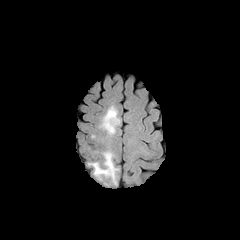
FLAIR magnetic resonance.
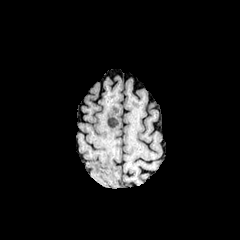
T1-weighted magnetic resonance of the same slice.
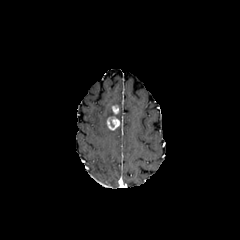
Post-contrast T1-weighted magnetic resonance.
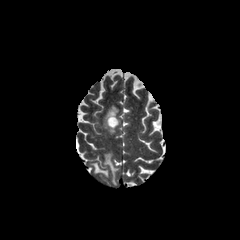
T2-weighted MRI.
Brain. 240x240.
Findings:
• enhancing tumor: x1=106 y1=116 x2=120 y2=130, x1=111 y1=104 x2=119 y2=114
• edema: x1=98 y1=107 x2=115 y2=135, x1=88 y1=152 x2=118 y2=183